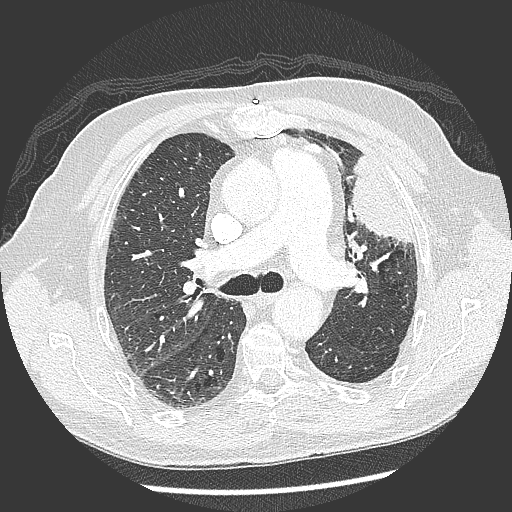 512x512, CT scan slice, Thorax

Lung tumor: (352, 155, 411, 244).